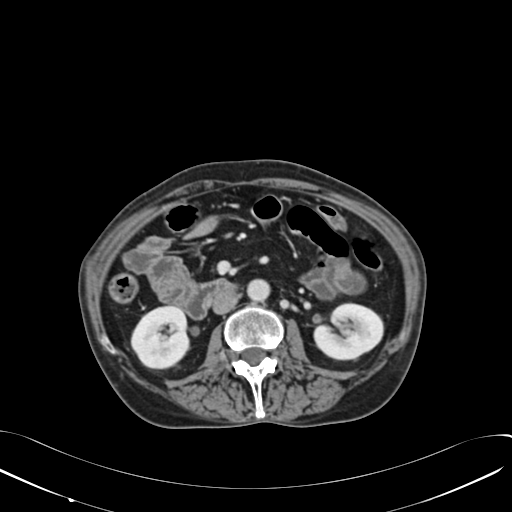

Computed tomography

<segmentation>
  <kidney>l=132, t=307, r=187, b=367; l=315, t=304, r=382, b=358</kidney>
</segmentation>